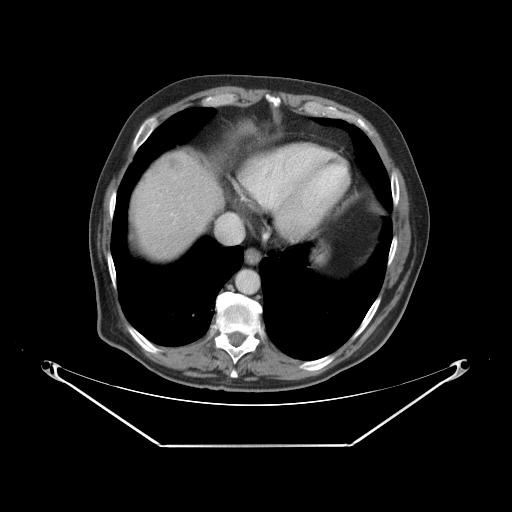

Liver; CT
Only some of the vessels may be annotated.
The liver tumor lies within <box>166,157,182,171</box>.